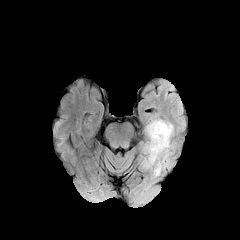
FLAIR MR image.
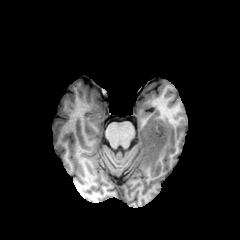
T1-weighted MR image.
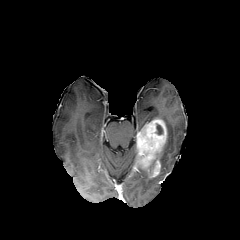
Post-contrast T1-weighted MRI.
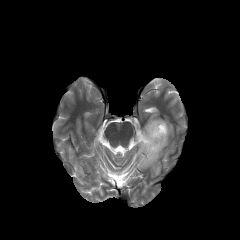
T2-weighted MR.
Head; Image size 240x240
2 enhancing tumor regions are bounded by (left=137, top=119, right=167, bottom=167), (left=151, top=160, right=160, bottom=178). The edema is at (left=156, top=123, right=172, bottom=161). The non-enhancing tumor core lies within (left=156, top=124, right=162, bottom=134).